Image size 240x240; Brain
FLAIR MR.
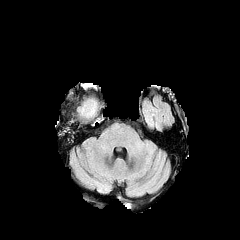
T1-weighted MR image.
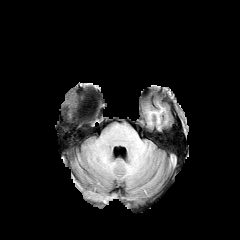
Post-contrast T1-weighted magnetic resonance.
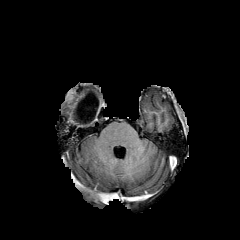
T2-weighted magnetic resonance.
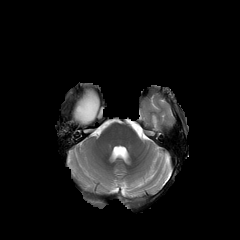
Non-enhancing tumor core at [x1=80, y1=100, x2=95, y2=117].